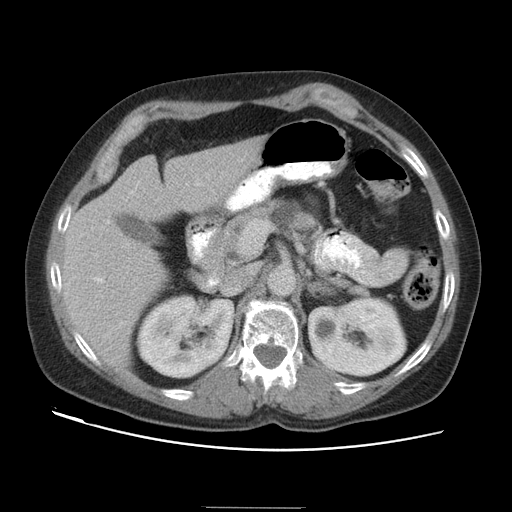
CT image

{"pancreas": ["bbox(204, 199, 319, 279)"], "pancreatic_tumor": ["bbox(269, 201, 299, 227)"]}